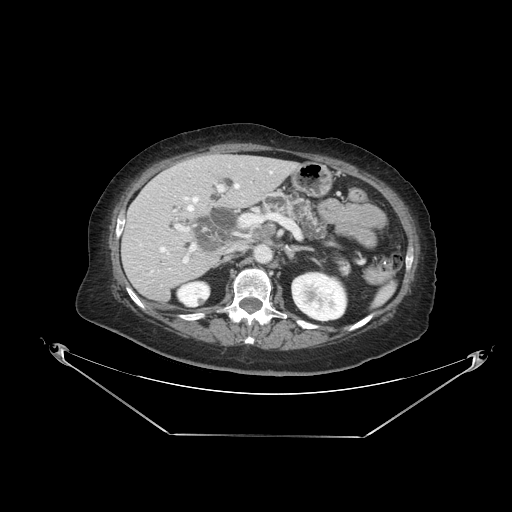
CT image

Annotated regions:
• pancreas: left=264, top=191, right=322, bottom=233; left=335, top=257, right=349, bottom=274